Brain | Slice 81 of 155 | 240x240 px
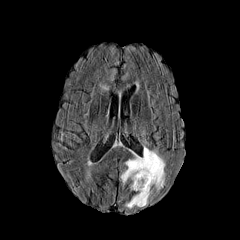
FLAIR MR image.
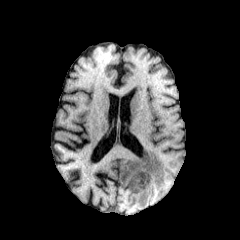
Same slice, T1-weighted magnetic resonance.
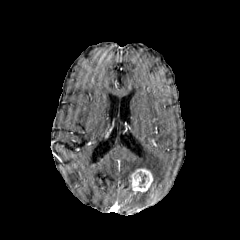
Same slice, post-contrast T1-weighted MRI.
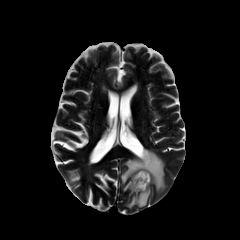
T2-weighted magnetic resonance of the same slice.
Enhancing tumor: l=131, t=168, r=153, b=192.
Non-enhancing tumor core: l=134, t=170, r=149, b=188.
Edema: l=119, t=147, r=166, b=192; l=124, t=188, r=149, b=208.